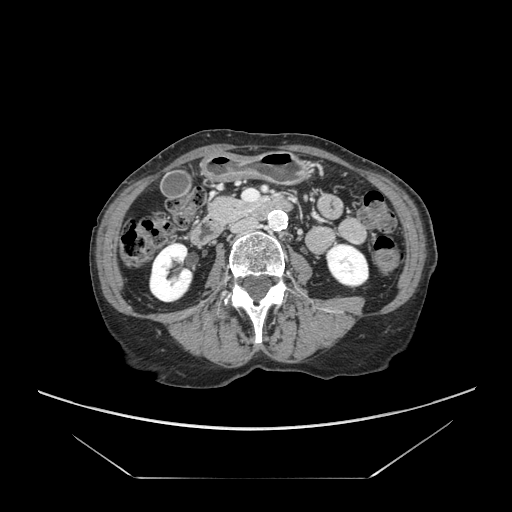

CT scan slice | 512x512 px | Abdomen
{"pancreas": ["bbox=[205, 194, 267, 228]"]}